512x512 px. Liver. Slice 472 of 751. Computed tomography.

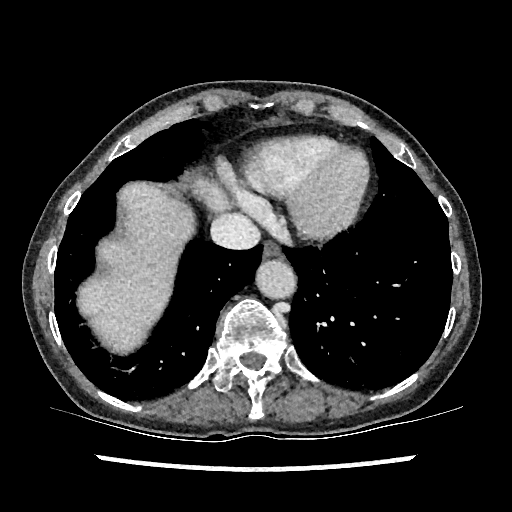

{"liver": ["x1=197 y1=183 x2=230 y2=210", "x1=78 y1=183 x2=192 y2=350"]}